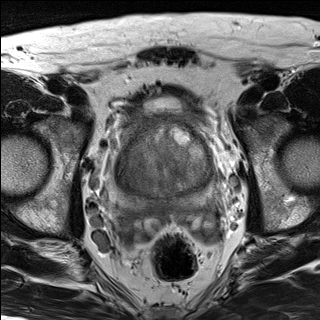
T2-weighted MR.
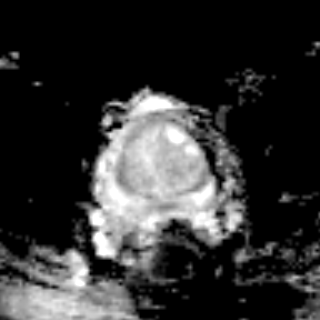
ADC MR image.
Pelvis | Image size 320x320
Prostate peripheral zone: bounding box 109 180 212 209.
Prostate transition zone: bounding box 115 127 212 197.